Field of view 437x437 mm; Slice 497 of 896; CT

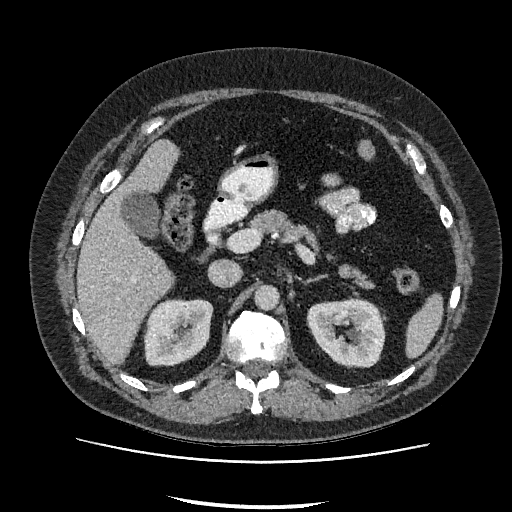
2 kidney regions are located at 308, 300, 383, 366; 145, 300, 211, 364. The liver is at 78, 140, 177, 364.